Image size 512x512. Abdomen. Slice 39 of 53. Field of view 438x438 mm. CT scan slice.

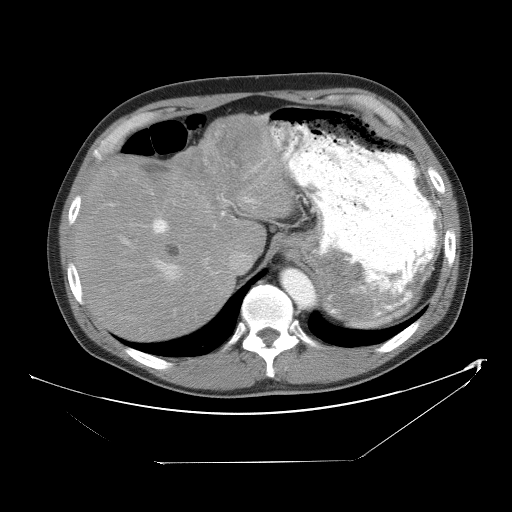
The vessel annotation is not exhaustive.
9 hepatic vessel regions are located at bbox(152, 222, 153, 227); bbox(218, 197, 225, 201); bbox(158, 233, 161, 233); bbox(221, 211, 223, 214); bbox(154, 218, 161, 221); bbox(237, 245, 239, 247); bbox(205, 258, 207, 261); bbox(243, 196, 253, 201); bbox(156, 260, 179, 278). 2 liver tumor regions are located at bbox(221, 134, 246, 165); bbox(165, 242, 181, 258).